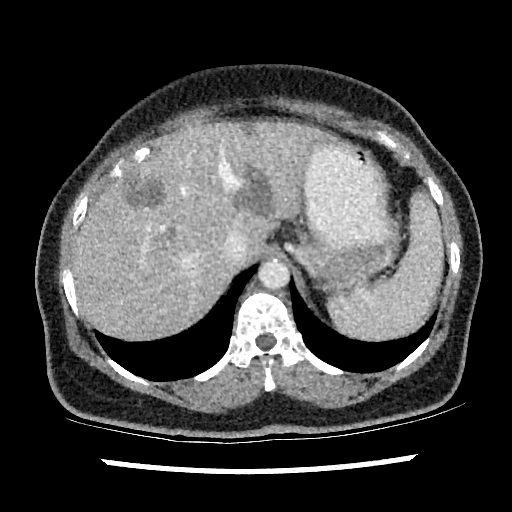
512x512. Liver. CT. Liver = rect(71, 122, 334, 338).
Liver lesion = rect(124, 177, 163, 206); rect(234, 169, 274, 217); rect(241, 124, 254, 132).